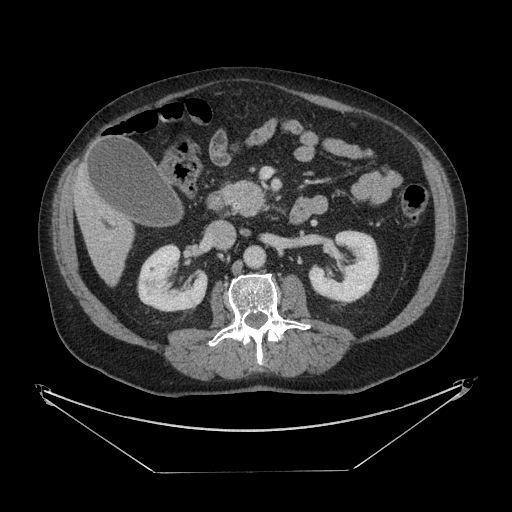
512x512 px; CT

{"pancreatic_tumor": ["(x1=239, y1=185, x2=253, y2=198)"], "pancreas": ["(x1=235, y1=181, x2=262, y2=215)"]}